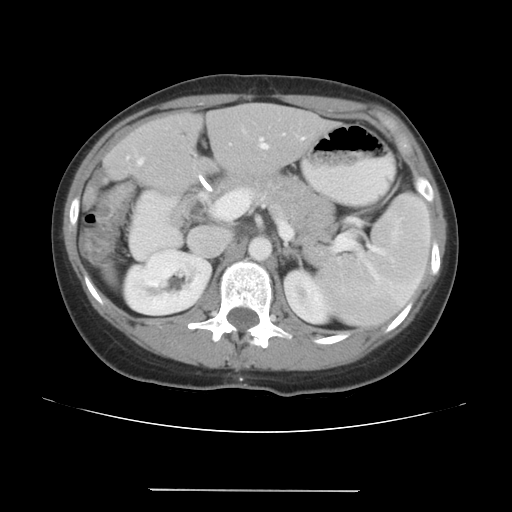
CT image
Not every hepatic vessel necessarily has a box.
Liver tumor — <box>81,171,110,208</box>.
Hepatic vessel — <box>261,138,267,149</box>.